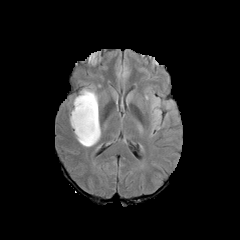
FLAIR MR image.
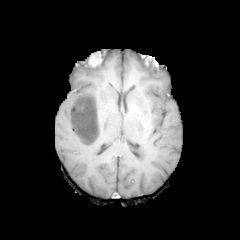
Same slice, T1-weighted MR.
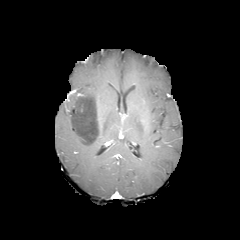
Post-contrast T1-weighted magnetic resonance.
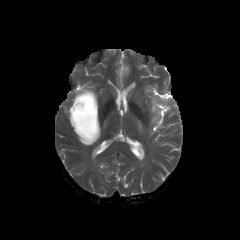
T2-weighted magnetic resonance.
Head
The non-enhancing tumor core is located at bbox=[70, 92, 98, 141]. 4 edema regions appear at bbox=[68, 109, 100, 147]; bbox=[80, 84, 99, 111]; bbox=[147, 90, 163, 129]; bbox=[72, 96, 78, 107].